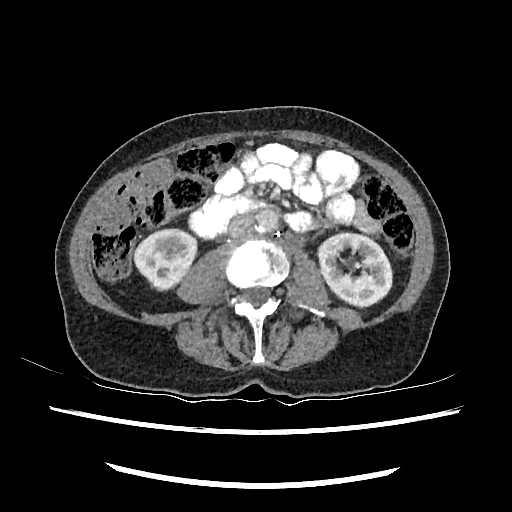
Abdomen | CT
kidney:
  - 135 228 195 287
  - 319 232 391 305